Abdomen | CT image | Image width 350 mm | Slice 178/212

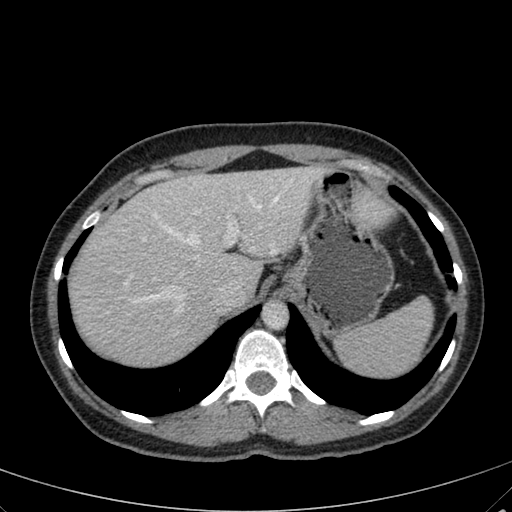
2 liver regions are located at 336, 189, 393, 233; 69, 165, 329, 366.